Liver | CT image | Slice index 26

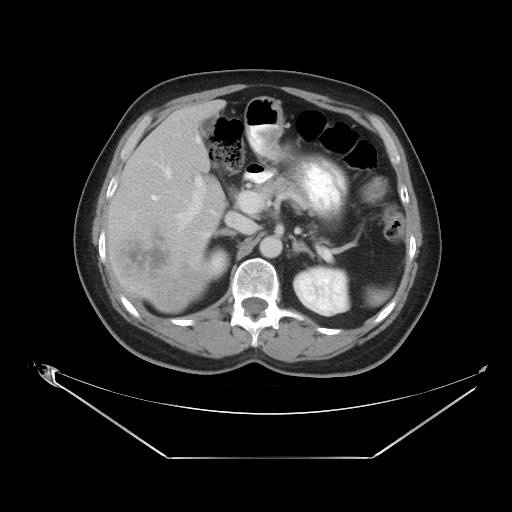
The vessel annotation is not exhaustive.
liver_tumor:
  - box(111, 219, 204, 311)
hepatic_vessel:
  - box(167, 171, 168, 175)
  - box(179, 176, 206, 219)
  - box(154, 197, 157, 199)